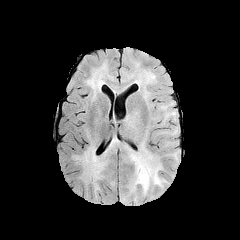
FLAIR magnetic resonance.
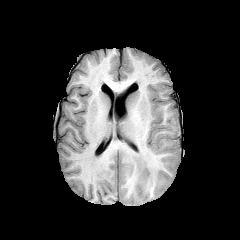
T1-weighted magnetic resonance of the same slice.
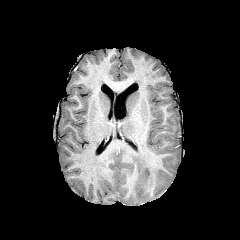
Post-contrast T1-weighted MRI.
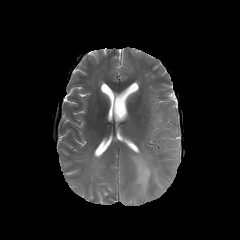
T2-weighted MR of the same slice.
<segmentation>
  <edema>x1=128, y1=148, x2=162, y2=195; x1=78, y1=144, x2=104, y2=182</edema>
</segmentation>